CT slice, Abdomen, Slice 15 of 124
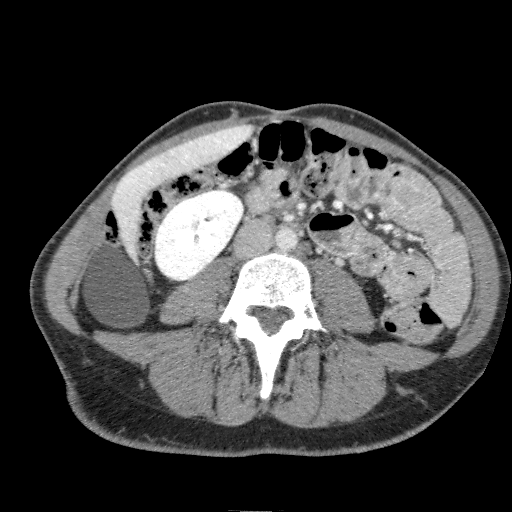

The liver lies within [x1=112, y1=125, x2=253, y2=263]. The kidney is located at [x1=155, y1=191, x2=242, y2=279].